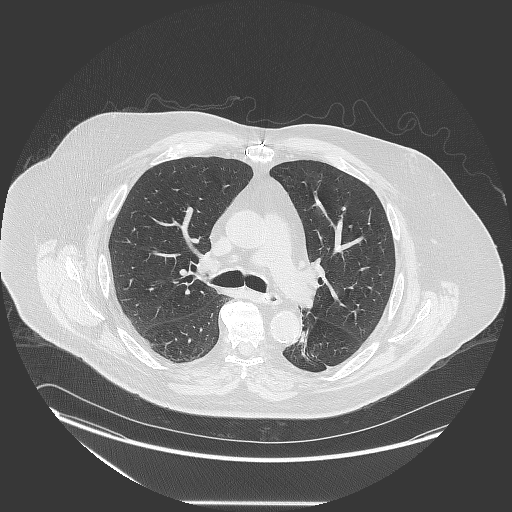 Thorax. CT image. 512x512.

{"lung_tumor": ["(left=299, top=321, right=320, bottom=360)"]}